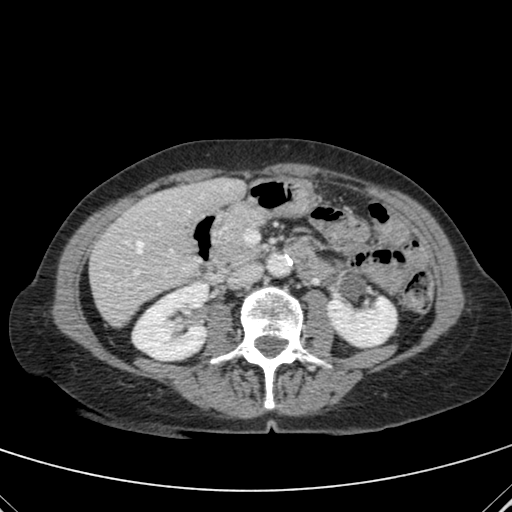
Computed tomography. kidney:
  - x1=328 y1=298 x2=396 y2=346
  - x1=133 y1=283 x2=205 y2=360
liver:
  - x1=90 y1=178 x2=245 y2=324